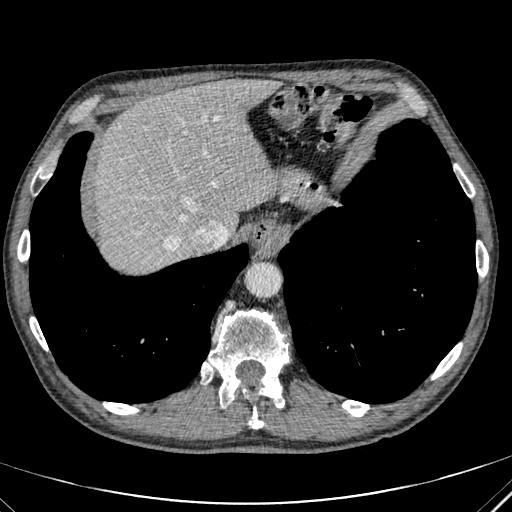
CT scan slice

Liver = (94, 79, 280, 273).